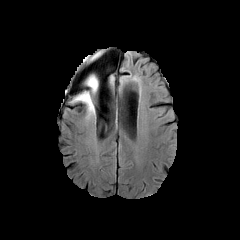
FLAIR magnetic resonance.
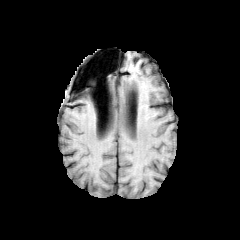
T1-weighted MRI.
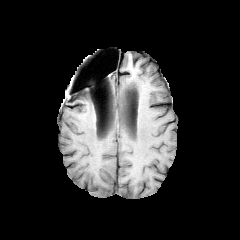
Post-contrast T1-weighted magnetic resonance.
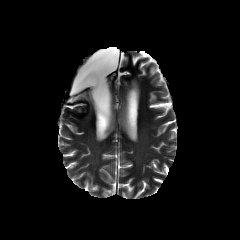
T2-weighted MR of the same slice.
240x240 px.
The edema appears at <box>70,74,99,117</box>.